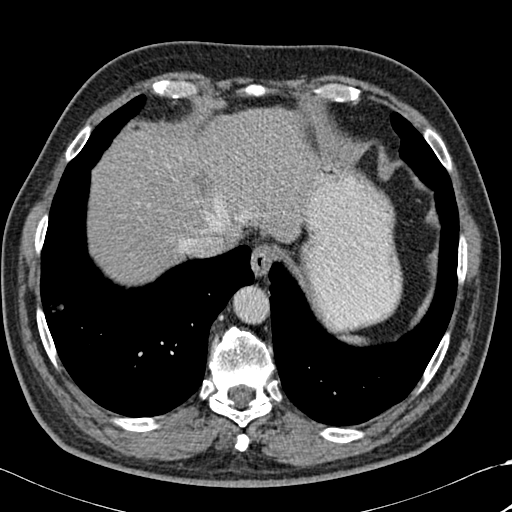

Liver, CT scan slice
2 lung regions appear at <bbox>268, 112, 459, 426</bbox>, <bbox>40, 94, 254, 417</bbox>. 2 liver regions appear at <bbox>89, 109, 311, 282</bbox>, <bbox>223, 236, 232, 249</bbox>. The focal liver lesion lies within <bbox>192, 169, 214, 198</bbox>. 13 bone regions are located at <bbox>250, 86, 261, 95</bbox>, <bbox>201, 327, 280, 426</bbox>, <bbox>425, 129, 450, 169</bbox>, <bbox>321, 428, 362, 442</bbox>, <bbox>421, 334, 448, 388</bbox>, <bbox>153, 81, 182, 96</bbox>, <bbox>235, 434, 248, 450</bbox>, <bbox>66, 127, 89, 159</bbox>, <bbox>115, 418, 156, 431</bbox>, <bbox>457, 238, 466, 280</bbox>, <bbox>35, 216, 47, 251</bbox>, <bbox>37, 310, 55, 363</bbox>, <bbox>344, 87, 359, 99</bbox>.